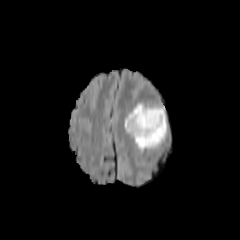
FLAIR magnetic resonance.
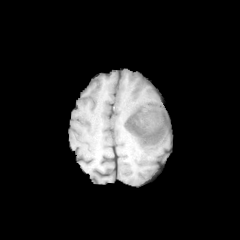
T1-weighted MRI.
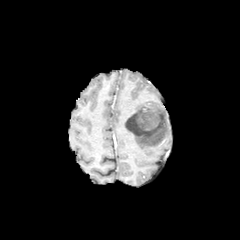
Post-contrast T1-weighted MR of the same slice.
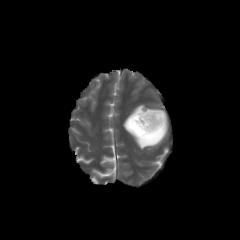
T2-weighted magnetic resonance of the same slice.
Brain
<segmentation>
  <non-enhancing_tumor_core>box(126, 109, 161, 137)</non-enhancing_tumor_core>
  <edema>box(125, 104, 170, 149)</edema>
</segmentation>